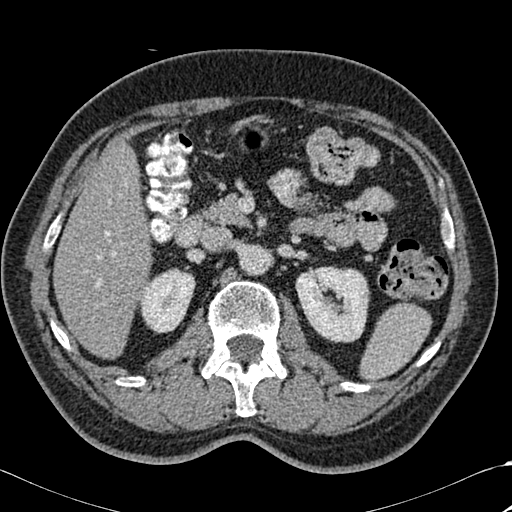
CT slice

Kidney — (left=142, top=270, right=194, bottom=331), (left=296, top=267, right=367, bottom=341).
Bone — (left=202, top=281, right=286, bottom=416), (left=51, top=322, right=69, bottom=348), (left=44, top=222, right=59, bottom=248), (left=341, top=382, right=368, bottom=392), (left=443, top=217, right=454, bottom=248), (left=117, top=377, right=144, bottom=386), (left=418, top=343, right=438, bottom=365).
Liver — (left=54, top=146, right=151, bottom=357).